512x512 px; CT image

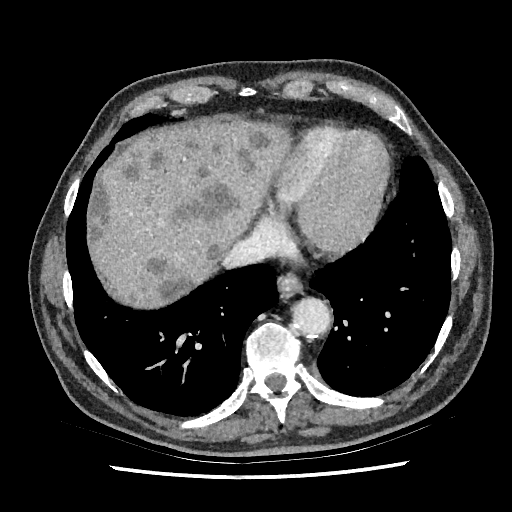

The liver is bounded by bbox=[90, 118, 288, 307]. 13 liver lesion regions are located at bbox=[129, 293, 137, 302]; bbox=[148, 149, 166, 173]; bbox=[146, 257, 190, 302]; bbox=[121, 151, 141, 181]; bbox=[146, 131, 160, 143]; bbox=[205, 245, 221, 269]; bbox=[88, 174, 111, 242]; bbox=[211, 144, 220, 157]; bbox=[238, 131, 272, 174]; bbox=[197, 165, 209, 176]; bbox=[170, 181, 242, 227]; bbox=[143, 196, 153, 206]; bbox=[185, 138, 200, 149].